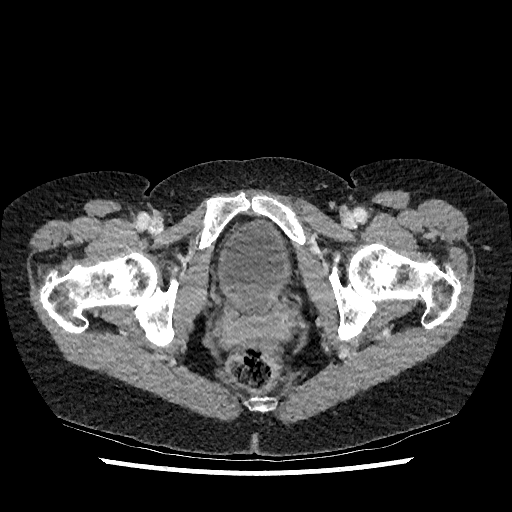
512x512, Lower abdomen, Computed tomography
The urinary bladder lies within x1=211, y1=215, x2=293, y2=294.